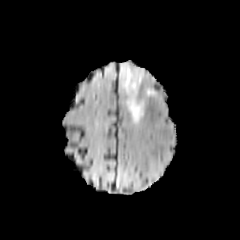
FLAIR MRI.
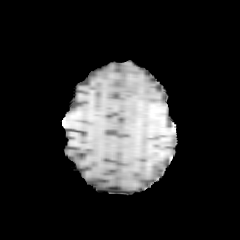
T1-weighted MR image of the same slice.
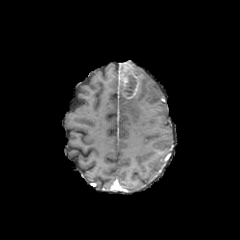
Same slice, post-contrast T1-weighted MR.
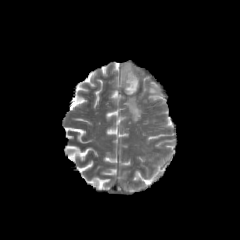
T2-weighted MRI of the same slice.
enhancing tumor: box(121, 62, 139, 98) | non-enhancing tumor core: box(120, 74, 137, 98) | edema: box(126, 88, 143, 121); box(134, 64, 142, 83)